CT image. 512x512 px. Slice 402 of 547.

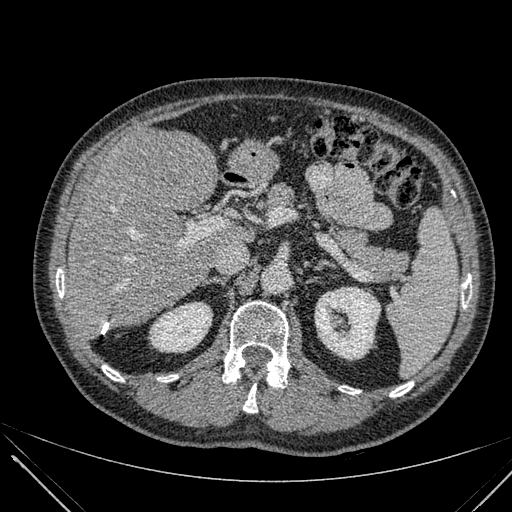 {"kidney": ["(150, 303, 211, 351)", "(315, 287, 380, 359)"], "liver": ["(67, 127, 254, 336)", "(232, 144, 278, 180)"]}